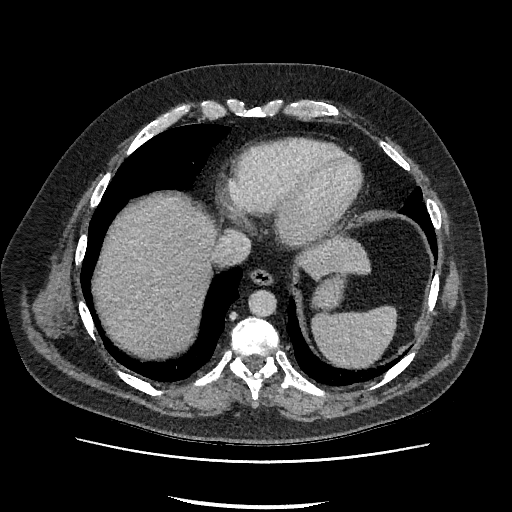 512x512 px | CT image

• liver: (95, 195, 215, 356), (300, 238, 368, 278)